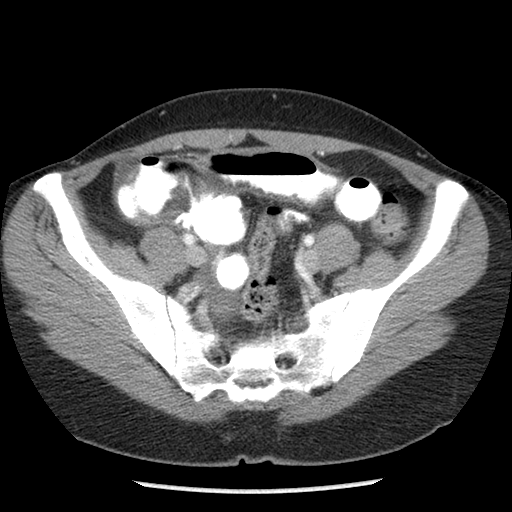 CT scan slice. 512x512.

The colon tumor lies within box=[133, 211, 165, 225].